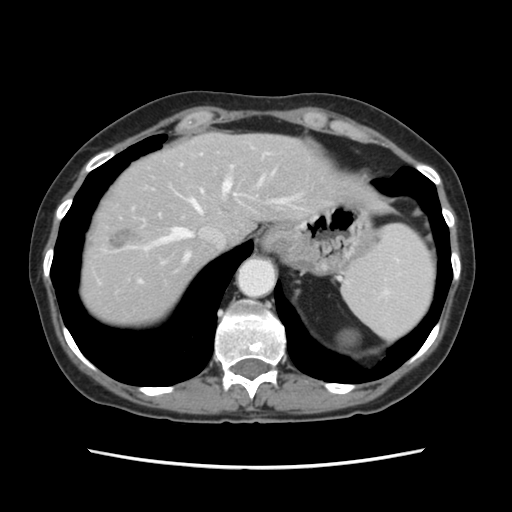
Computed tomography; Liver

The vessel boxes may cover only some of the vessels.
<segmentation>
  <liver_tumor>110, 229, 136, 248</liver_tumor>
  <hepatic_vessel>260, 178, 263, 182; 223, 179, 230, 192; 159, 228, 191, 242; 265, 153, 267, 154; 191, 201, 200, 211; 278, 199, 288, 202; 200, 189, 202, 191; 234, 194, 236, 195</hepatic_vessel>
</segmentation>